Image width 240 mm; 240x240; Slice index 90; Brain
FLAIR MRI.
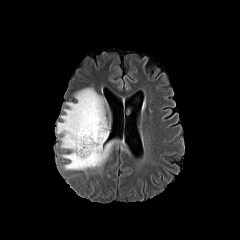
T1-weighted MR image.
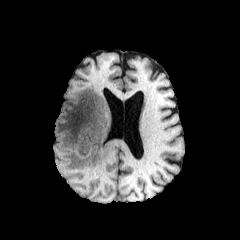
Post-contrast T1-weighted MR.
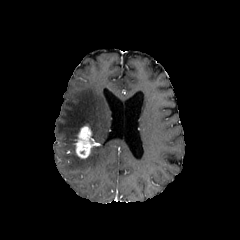
T2-weighted MR image.
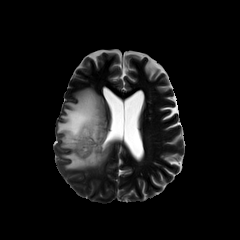
The enhancing tumor is located at x1=72, y1=124, x2=101, y2=159. The edema lies within x1=56, y1=88, x2=111, y2=169.